Image size 512x512; CT 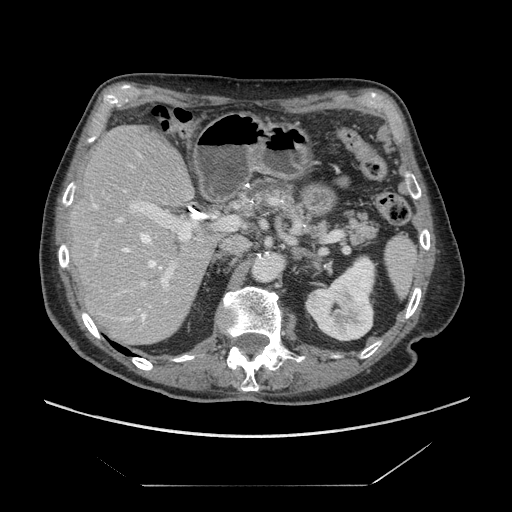

The pancreas is bounded by box(223, 176, 383, 247).